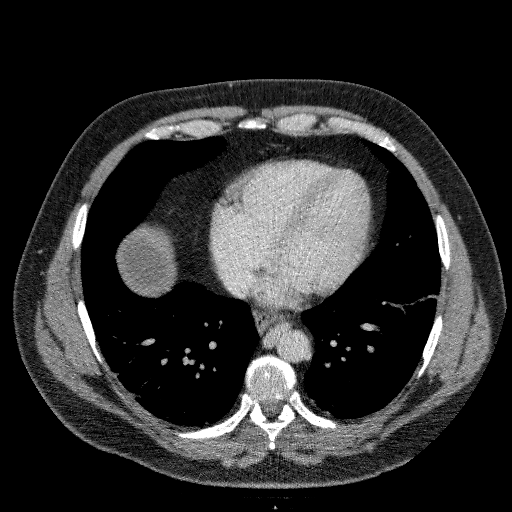
CT

Liver: bounding box 119,229,174,294.